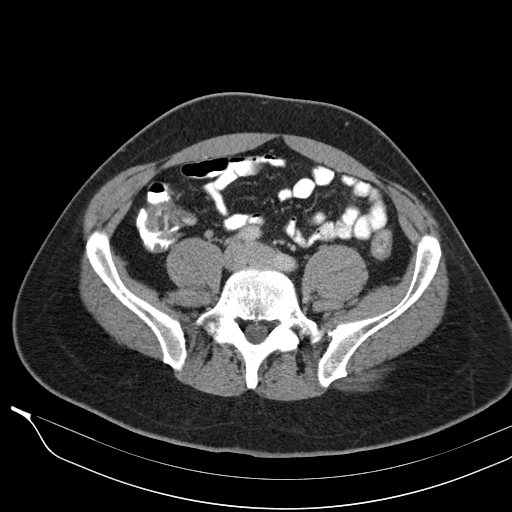

Computed tomography.
Annotated regions:
• colon tumor: (left=145, top=201, right=196, bottom=239), (left=153, top=243, right=160, bottom=251)